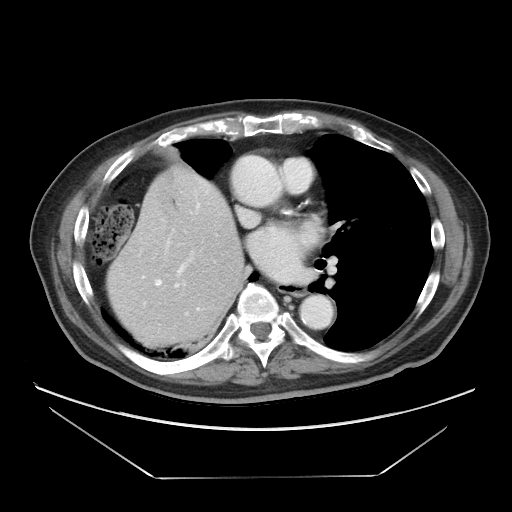

CT
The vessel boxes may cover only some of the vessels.
Hepatic vessel = box(155, 279, 161, 285); box(175, 283, 178, 286); box(177, 257, 191, 274).